Slice 127/155, Head
FLAIR magnetic resonance.
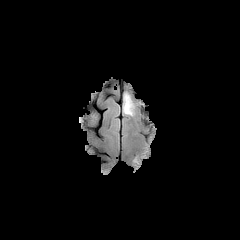
T1-weighted MR image.
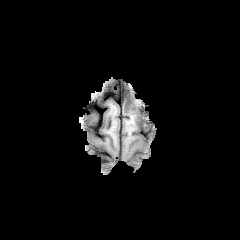
Post-contrast T1-weighted MRI.
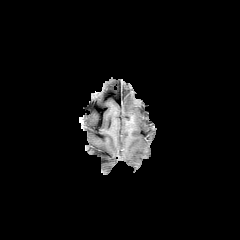
T2-weighted MR.
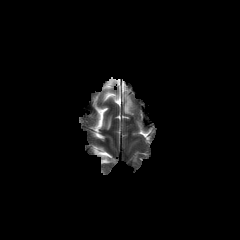
<segmentation>
  <edema>bbox(133, 155, 139, 169); bbox(123, 92, 133, 115)</edema>
</segmentation>